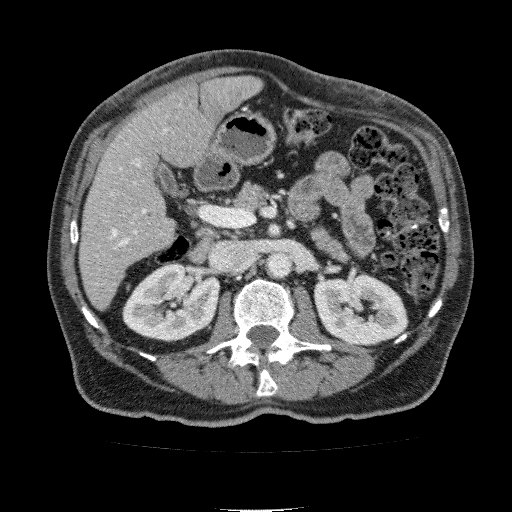 CT scan slice; Liver

Segmented structures:
- liver: bbox=[81, 76, 264, 311]
- kidney: bbox=[124, 265, 218, 339]; bbox=[315, 275, 406, 344]